FLAIR magnetic resonance.
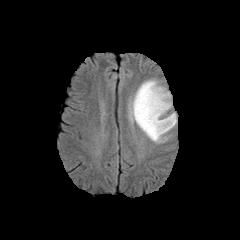
T1-weighted MRI.
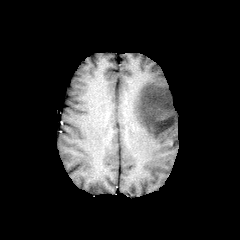
Post-contrast T1-weighted MR.
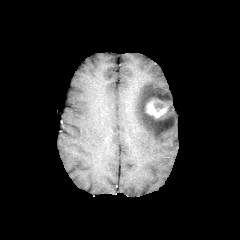
T2-weighted magnetic resonance.
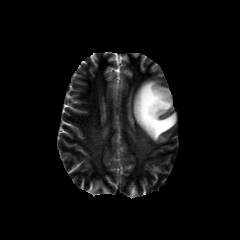
The edema lies within 130 78 176 143. The enhancing tumor is located at 146 99 171 118.